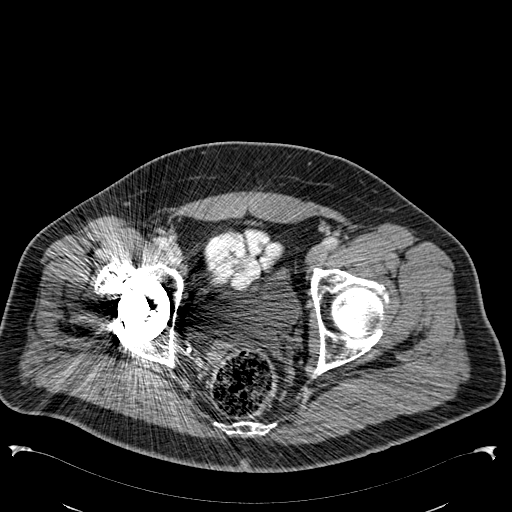
CT
Urinary bladder: bounding box (253,217,259,228), (210,267,301,338).